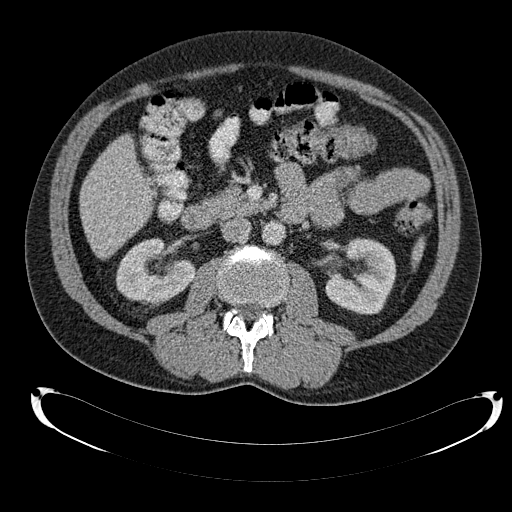
Image size 512x512; CT slice
• liver: {"x1": 80, "y1": 136, "x2": 151, "y2": 258}
• kidney: {"x1": 326, "y1": 239, "x2": 395, "y2": 313}, {"x1": 116, "y1": 239, "x2": 195, "y2": 302}